Slice 321/536. Field of view 700 mm wide, 3.27 mm slice spacing. Computed tomography. 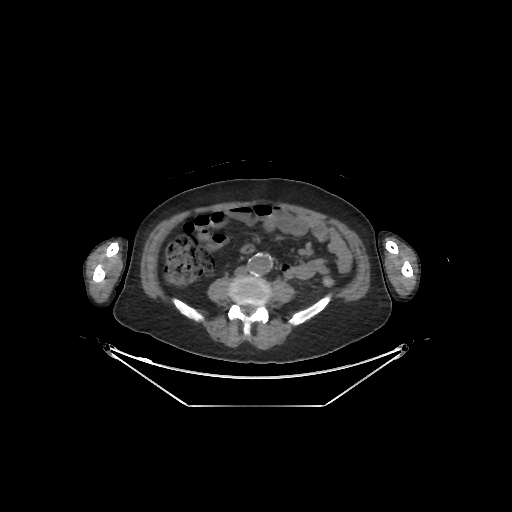

6 bone regions appear at (x1=93, y1=243, x2=118, y2=282), (x1=289, y1=296, x2=329, y2=324), (x1=401, y1=260, x2=412, y2=278), (x1=386, y1=241, x2=398, y2=254), (x1=228, y1=272, x2=270, y2=334), (x1=173, y1=299, x2=202, y2=320).